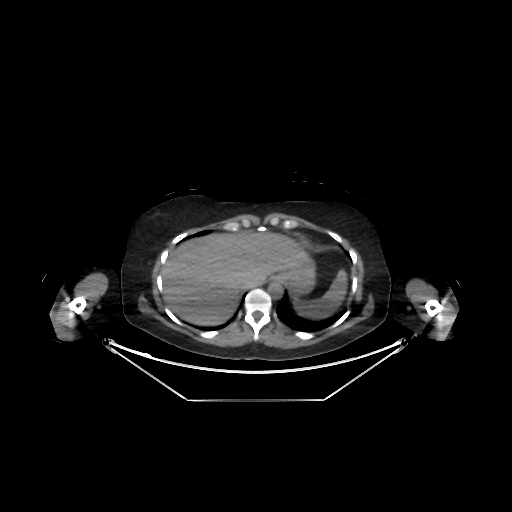 Abdomen | CT

The liver is at 160, 226, 311, 325.